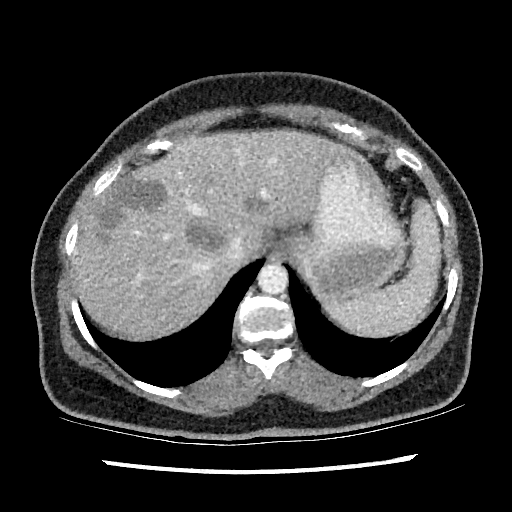
Computed tomography

- liver: x1=75, y1=129, x2=374, y2=337
- hepatic lesion: x1=188, y1=226, x2=225, y2=250; x1=98, y1=174, x2=164, y2=228; x1=246, y1=197, x2=262, y2=210; x1=100, y1=235, x2=108, y2=242